Image width 376 mm | CT scan slice | Abdomen

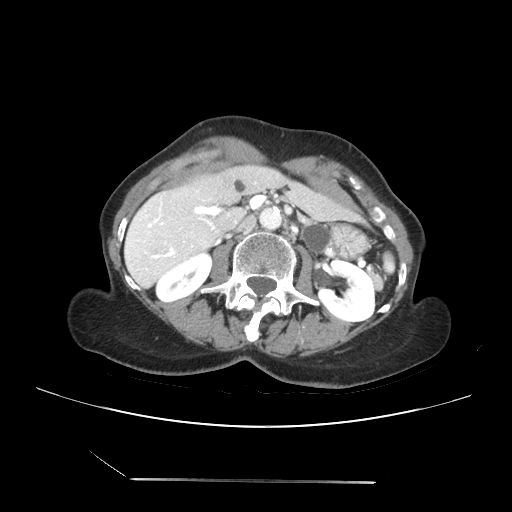 The pancreatic tumor is located at (303, 224, 329, 253). 2 pancreas regions are bounded by (315, 227, 332, 254), (297, 213, 324, 238).